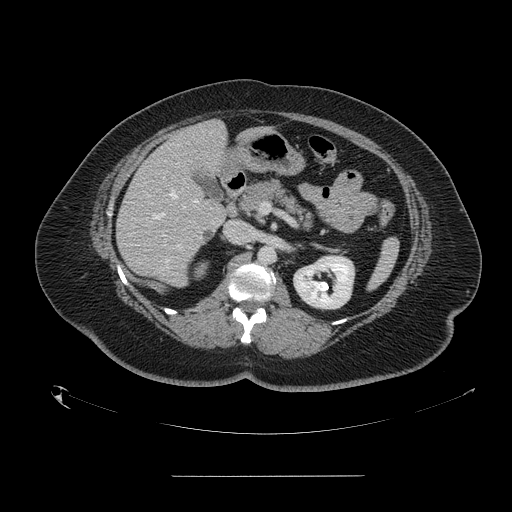 CT scan slice

Spleen = l=370, t=239, r=398, b=288.